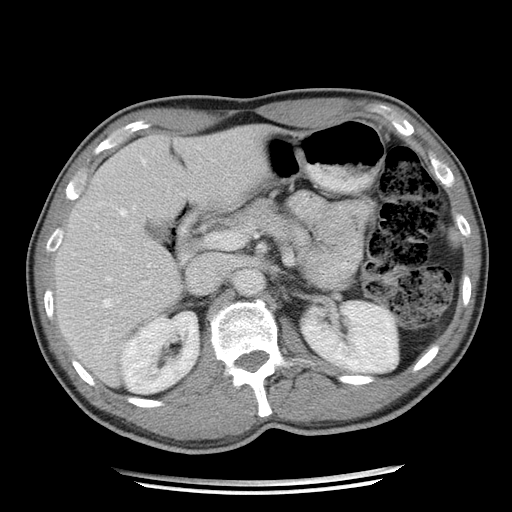 CT scan slice
Annotated regions:
* pancreas: 239,199,316,277; 255,259,271,283